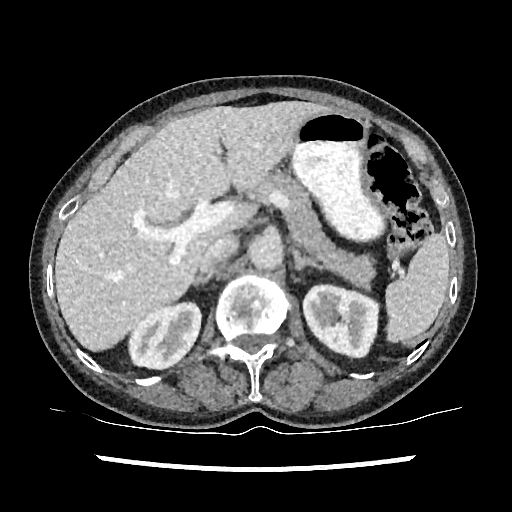 CT scan slice; Abdomen

liver:
  - 56 102 330 349
kidney:
  - 130 304 200 371
  - 304 286 377 356